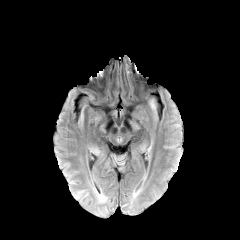
FLAIR MR image.
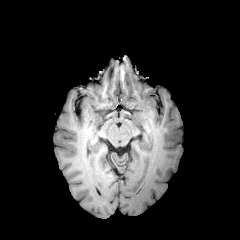
Same slice, T1-weighted MR image.
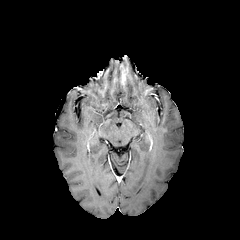
Post-contrast T1-weighted MRI.
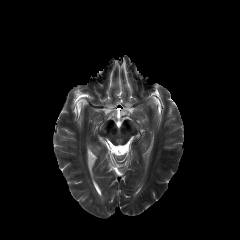
T2-weighted magnetic resonance.
Image size 240x240
Edema — 149:99:155:110.